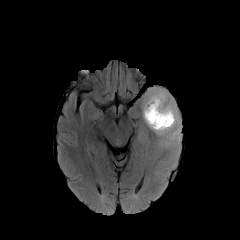
FLAIR MRI.
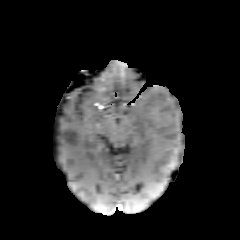
T1-weighted MR image.
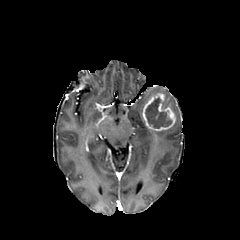
Post-contrast T1-weighted magnetic resonance.
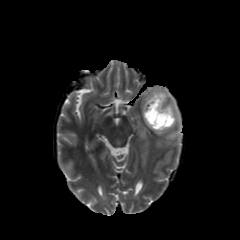
Same slice, T2-weighted MRI.
240x240 px
2 non-enhancing tumor core regions are bounded by region(146, 98, 171, 128); region(163, 96, 171, 108). The enhancing tumor is bounded by region(142, 92, 175, 130). The edema lies within region(140, 86, 182, 165).